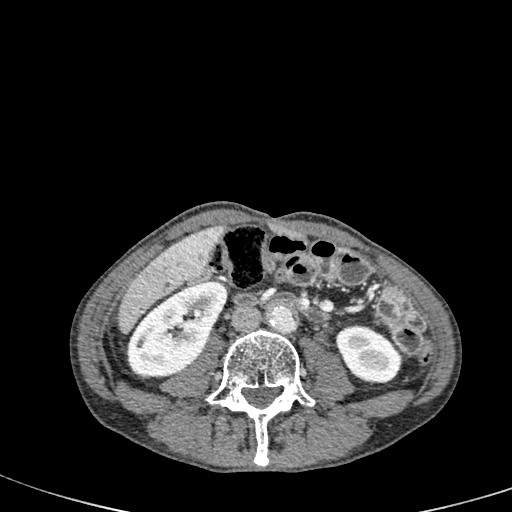 Abdomen, CT scan slice, 512x512 px
kidney:
  - [128,282,225,376]
  - [337,326,400,382]
liver:
  - [119,225,223,333]